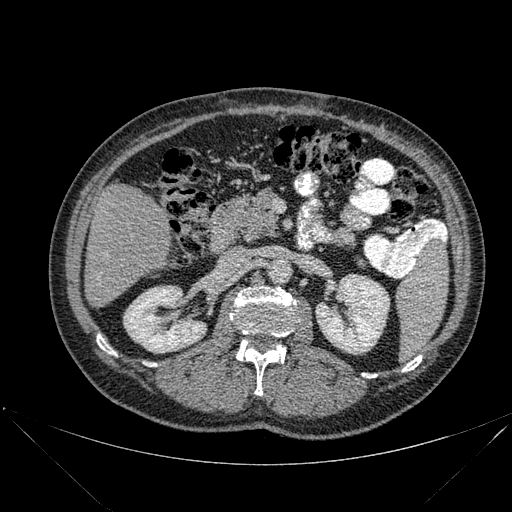
Liver, CT image

2 kidney regions appear at [316,274,389,353], [124,286,206,352]. 5 bone regions are located at [362,373,376,377], [97,334,115,355], [402,355,421,371], [230,287,299,336], [236,340,285,395]. The liver appears at [84,184,171,307].